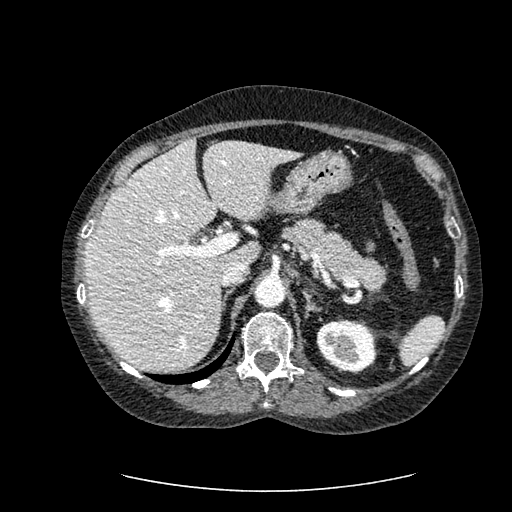
Abdomen; CT scan slice
The liver appears at {"x1": 84, "y1": 138, "x2": 300, "y2": 369}. The kidney is bounded by {"x1": 317, "y1": 321, "x2": 375, "y2": 371}.